CT | Slice 618/722
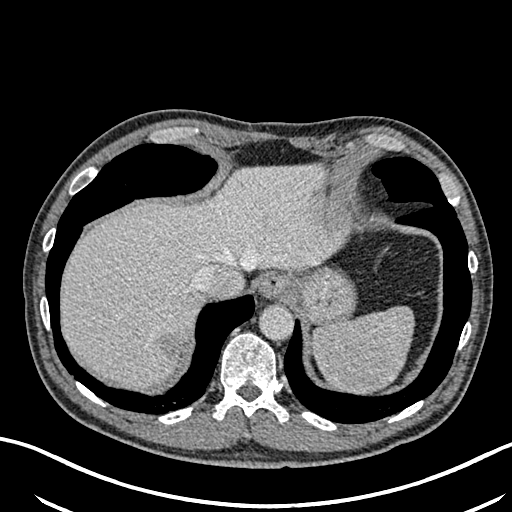 Findings:
- hepatic lesion: x1=158, y1=333, x2=178, y2=354
- liver: x1=61, y1=163, x2=336, y2=386